Head, Slice 75 of 155
FLAIR MRI.
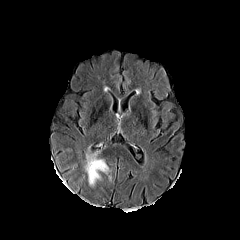
T1-weighted MR.
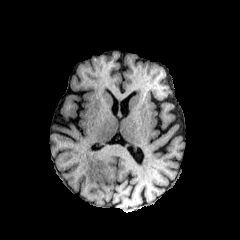
Post-contrast T1-weighted MR image.
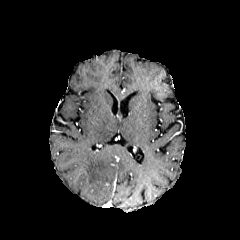
T2-weighted MR image.
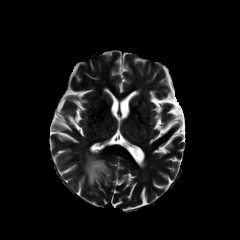
The edema is bounded by (84, 152, 107, 185).